240x240; Field of view 240x240 mm
FLAIR MRI.
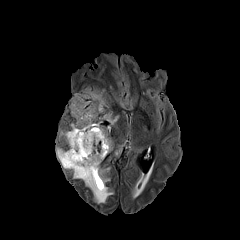
T1-weighted MR.
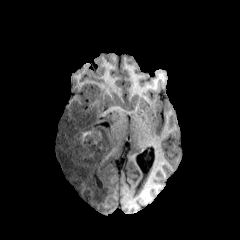
Post-contrast T1-weighted MRI.
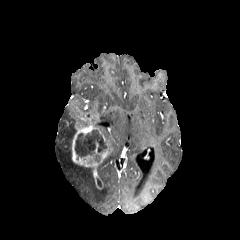
T2-weighted MRI.
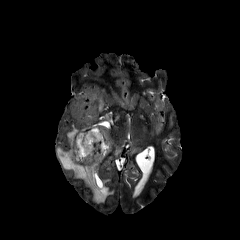
The enhancing tumor is bounded by l=66, t=99, r=115, b=170. 4 edema regions are located at l=76, t=88, r=107, b=111; l=104, t=111, r=119, b=126; l=55, t=146, r=113, b=203; l=58, t=123, r=73, b=146. 2 non-enhancing tumor core regions are bounded by l=74, t=130, r=106, b=157; l=102, t=126, r=111, b=138.